Slice 63 of 155
FLAIR MR image.
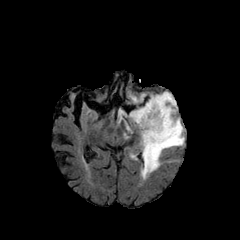
T1-weighted magnetic resonance.
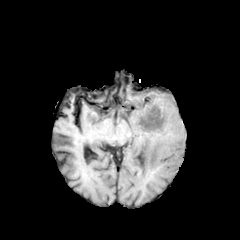
Post-contrast T1-weighted magnetic resonance.
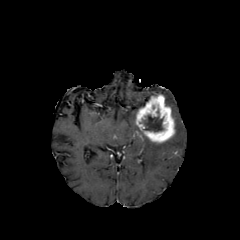
T2-weighted MR image.
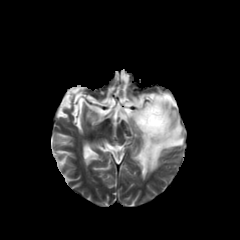
3 edema regions are located at 130, 151, 138, 160; 116, 93, 146, 133; 140, 91, 185, 179. The enhancing tumor lies within 135, 93, 175, 142. The non-enhancing tumor core lies within 143, 115, 162, 131.